512x512; CT slice; Slice index 158; Field of view 404 mm wide, 0.70 mm slice spacing

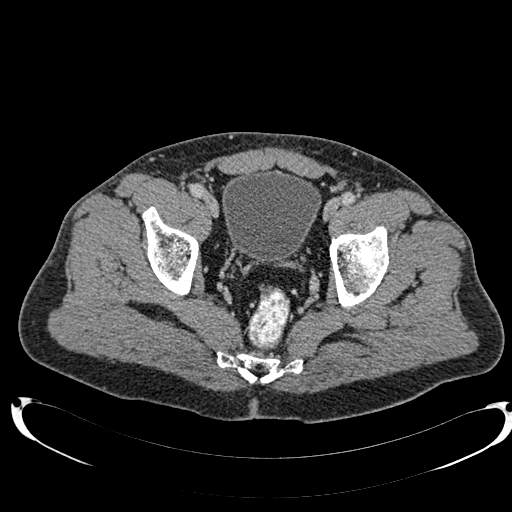
The urinary bladder appears at left=222, top=168, right=321, bottom=264.